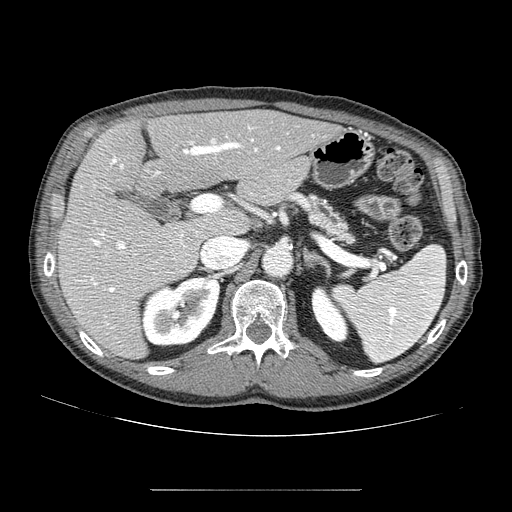
Abdomen; Computed tomography
The pancreas appears at <bbox>306, 194, 354, 242</bbox>.